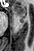

MR image, Medial temporal lobe, 34x51 px
<segmentation>
  <anterior_hippocampus>(left=14, top=4, right=26, bottom=15), (left=20, top=16, right=24, bottom=21)</anterior_hippocampus>
</segmentation>